CT slice. 512x512 px. 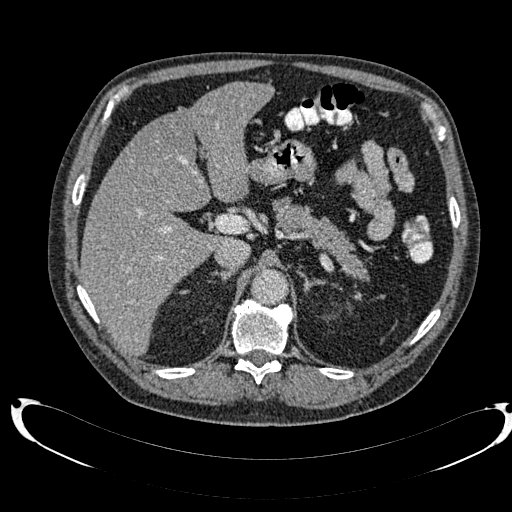 The hepatic lesion appears at bbox=[138, 113, 189, 171]. The liver appears at bbox=[81, 82, 273, 354].